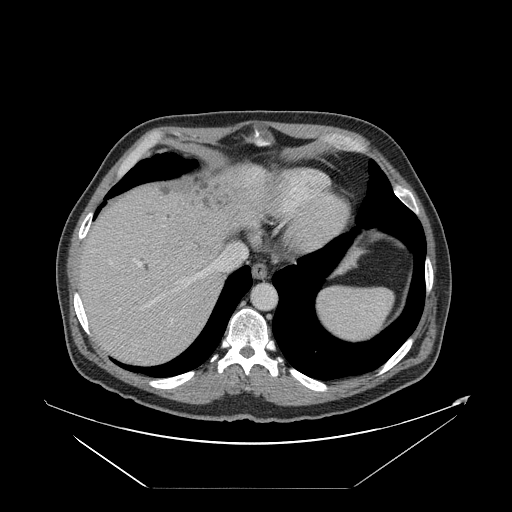 Image size 512x512, Abdomen, Computed tomography
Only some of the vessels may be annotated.
Hepatic vessel — {"x1": 117, "y1": 310, "x2": 119, "y2": 311}, {"x1": 171, "y1": 319, "x2": 172, "y2": 321}, {"x1": 176, "y1": 245, "x2": 246, "y2": 287}, {"x1": 143, "y1": 296, "x2": 162, "y2": 308}, {"x1": 133, "y1": 259, "x2": 145, "y2": 266}.